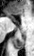 Magnetic resonance, Medial temporal lobe, 34x56 px

The anterior hippocampus lies within 7,12,15,21. The posterior hippocampus appears at 13,37,24,49.